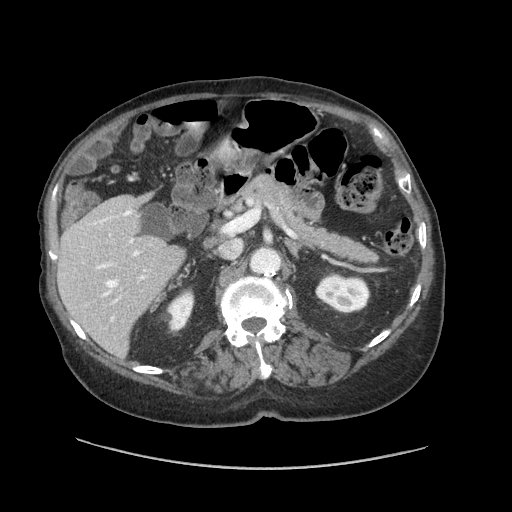
Abdomen. Image size 512x512. CT scan slice. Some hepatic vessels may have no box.
<segmentation>
  <hepatic_vessel>[223,225,228,232], [225,240,241,257], [106,280,117,287]</hepatic_vessel>
</segmentation>